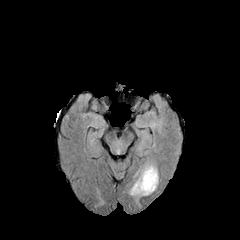
FLAIR MRI.
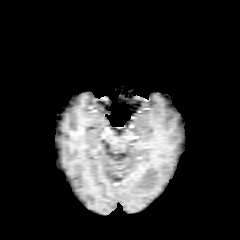
T1-weighted MR.
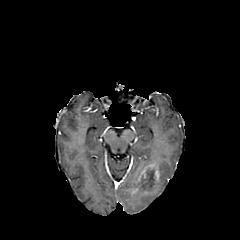
Post-contrast T1-weighted MRI.
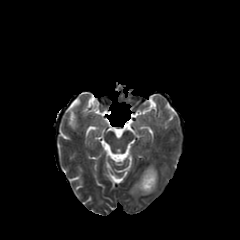
T2-weighted MR of the same slice.
Brain | 240x240
Annotated regions:
- edema: x1=129 y1=164 x2=158 y2=196
- non-enhancing tumor core: x1=146 y1=172 x2=154 y2=186